Slice 97/155, Field of view 240x240 mm, 240x240 px, Brain
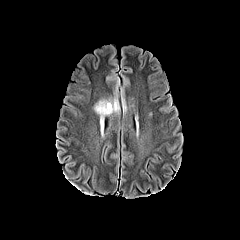
FLAIR MRI.
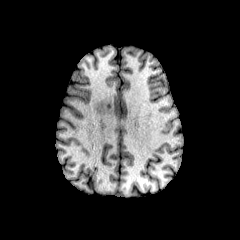
T1-weighted MR image of the same slice.
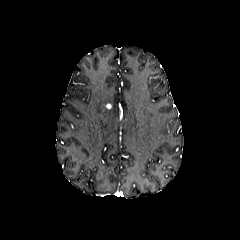
Same slice, post-contrast T1-weighted MR.
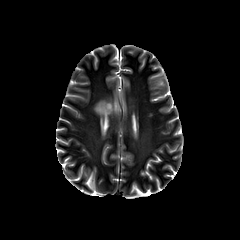
T2-weighted MRI.
Edema: bounding box 94,97,120,137.